Head. 240x240 px.
FLAIR MR.
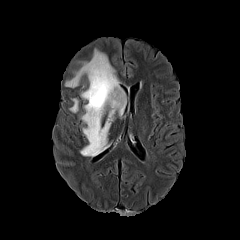
T1-weighted MRI.
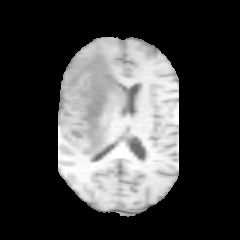
Post-contrast T1-weighted magnetic resonance.
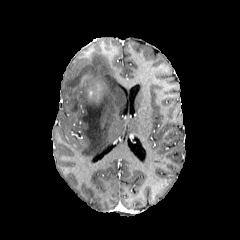
T2-weighted MR image.
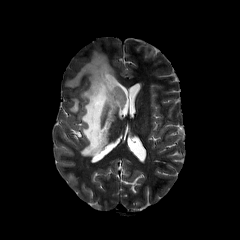
2 edema regions appear at rect(64, 48, 125, 156); rect(68, 98, 78, 113). The non-enhancing tumor core lies within rect(89, 89, 97, 98).